Slice index 48. Image size 512x512. Abdomen. CT image.

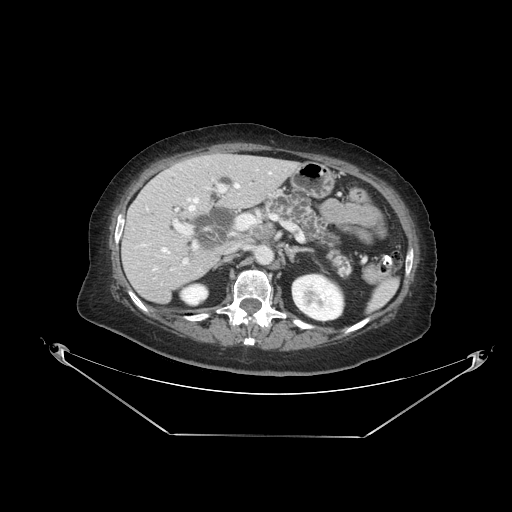

Segmented structures:
* pancreas: x1=265 y1=192 x2=352 y2=275